FLAIR MR image.
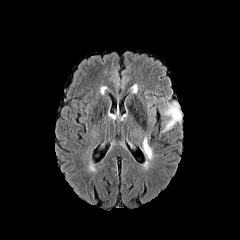
T1-weighted MRI.
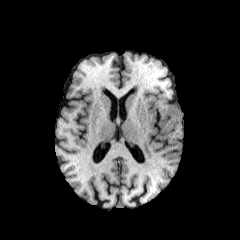
Post-contrast T1-weighted MR image.
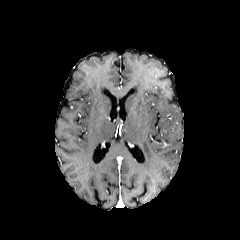
T2-weighted magnetic resonance.
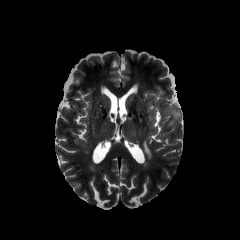
- edema: 141:137:153:159, 164:106:181:121